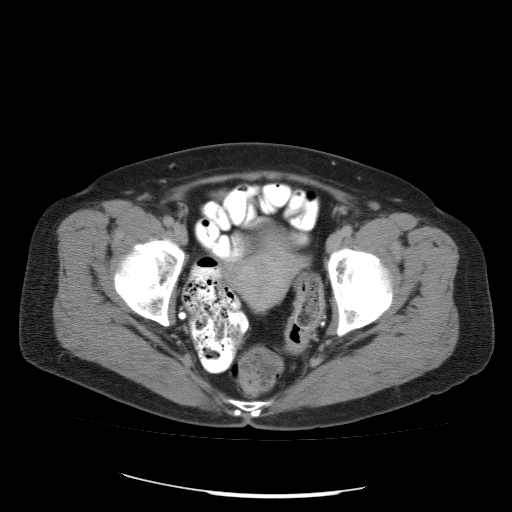

512x512 px | CT image
colon tumor: 283:317:310:353